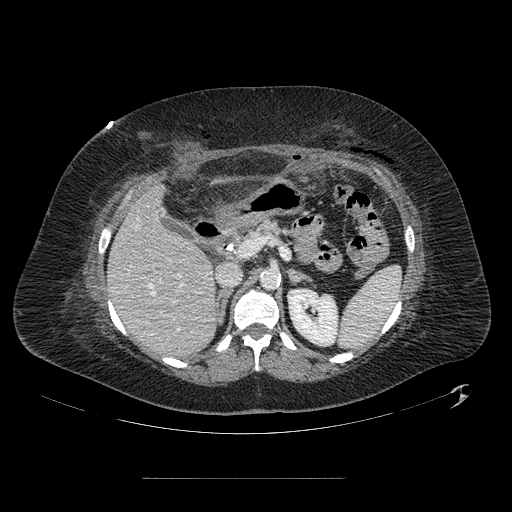

CT
The pancreas is located at 235:220:282:244.